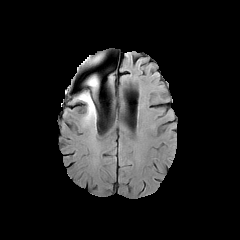
FLAIR MR.
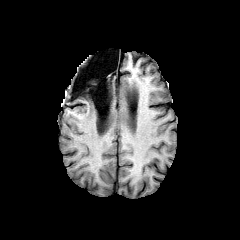
T1-weighted MRI.
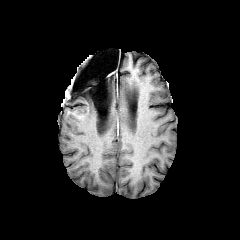
Post-contrast T1-weighted magnetic resonance.
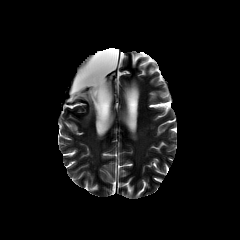
T2-weighted MR.
Brain
Edema — [72, 87, 97, 127].
Non-enhancing tumor core — [84, 56, 95, 65], [86, 76, 98, 109].